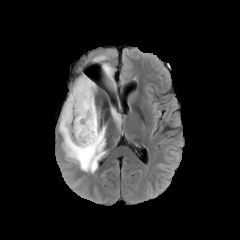
FLAIR MR.
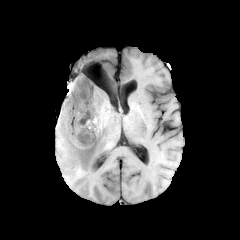
T1-weighted MR of the same slice.
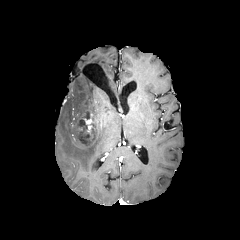
Post-contrast T1-weighted MR of the same slice.
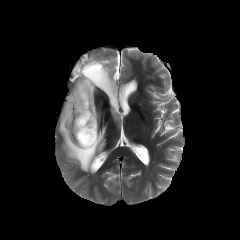
Same slice, T2-weighted MRI.
240x240. Brain.
Enhancing tumor — x1=84, y1=118, x2=91, y2=131.
Non-enhancing tumor core — x1=78, y1=112, x2=95, y2=145.
Edema — x1=111, y1=108, x2=121, y2=123; x1=94, y1=56, x2=115, y2=87; x1=59, y1=74, x2=106, y2=173.